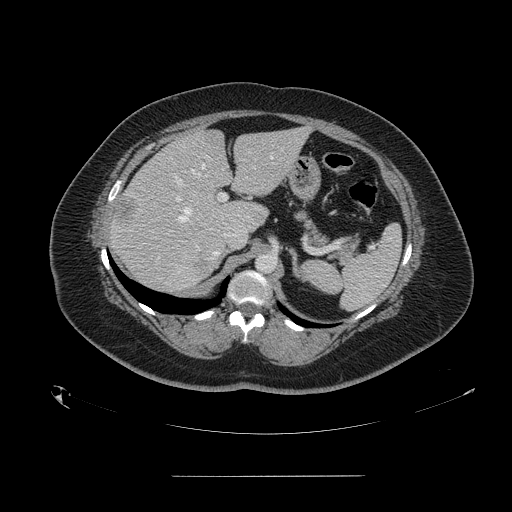

CT

Spleen — (302, 224, 401, 310).